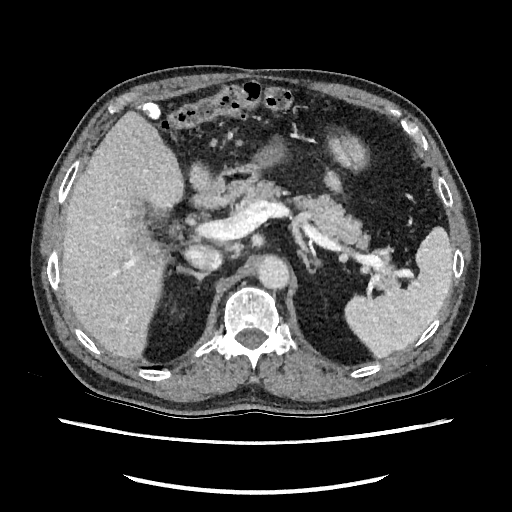

Computed tomography. 512x512 px. Liver: bounding box {"x1": 64, "y1": 114, "x2": 183, "y2": 357}, {"x1": 190, "y1": 167, "x2": 210, "y2": 189}.
Hepatic lesion: bounding box {"x1": 136, "y1": 221, "x2": 165, "y2": 267}.